Image size 512x512; Abdomen; Computed tomography
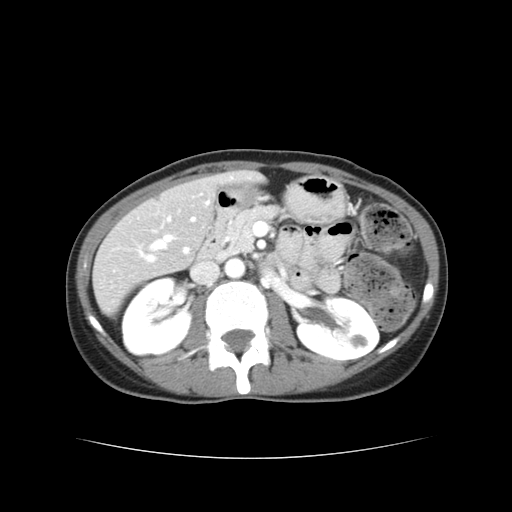

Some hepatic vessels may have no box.
<segmentation>
  <hepatic_vessel>[x1=152, y1=236, x2=170, y2=248], [x1=192, y1=218, x2=194, y2=220], [x1=184, y1=249, x2=187, y2=252], [x1=147, y1=256, x2=153, y2=261], [x1=168, y1=218, x2=170, y2=220]</hepatic_vessel>
</segmentation>